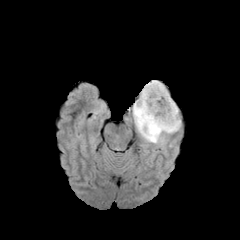
FLAIR MR.
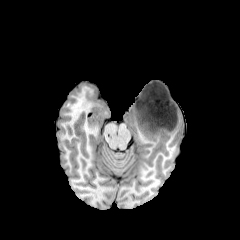
Same slice, T1-weighted MR.
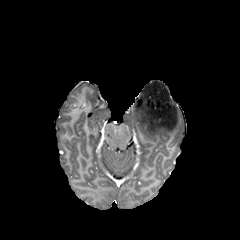
Post-contrast T1-weighted MRI of the same slice.
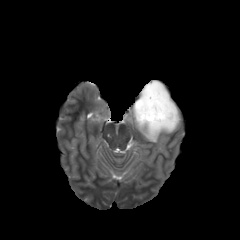
T2-weighted magnetic resonance of the same slice.
edema: bbox(127, 98, 181, 149) | non-enhancing tumor core: bbox(134, 81, 177, 131)